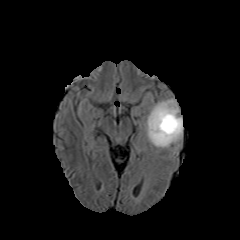
FLAIR MR.
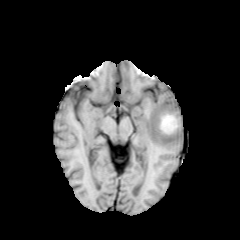
Same slice, T1-weighted MRI.
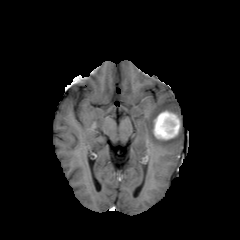
Post-contrast T1-weighted MR image of the same slice.
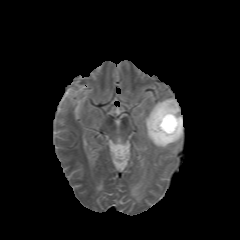
T2-weighted MR.
240x240 px | Brain
{
  "non-enhancing_tumor_core": [
    "bbox(154, 102, 179, 137)"
  ],
  "edema": [
    "bbox(138, 96, 183, 153)"
  ],
  "enhancing_tumor": [
    "bbox(160, 114, 178, 134)"
  ]
}